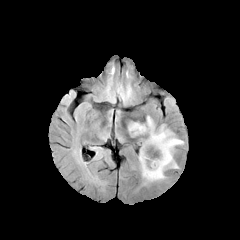
FLAIR magnetic resonance.
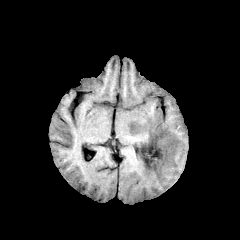
T1-weighted magnetic resonance.
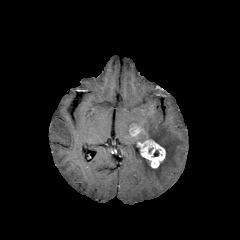
Post-contrast T1-weighted magnetic resonance.
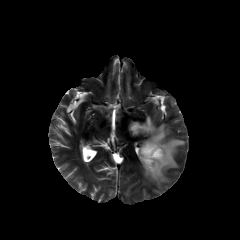
T2-weighted MR.
The edema lies within {"x1": 128, "y1": 116, "x2": 184, "y2": 180}. 2 enhancing tumor regions appear at {"x1": 130, "y1": 124, "x2": 142, "y2": 135}, {"x1": 139, "y1": 139, "x2": 165, "y2": 167}.